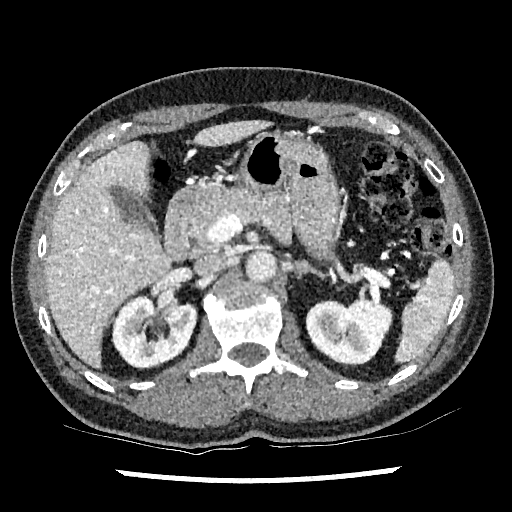

CT image
Annotated regions:
- kidney: 307,301,390,362; 113,294,195,366
- liver: 195,120,269,146; 46,142,172,367